Abdomen; 512x512; CT
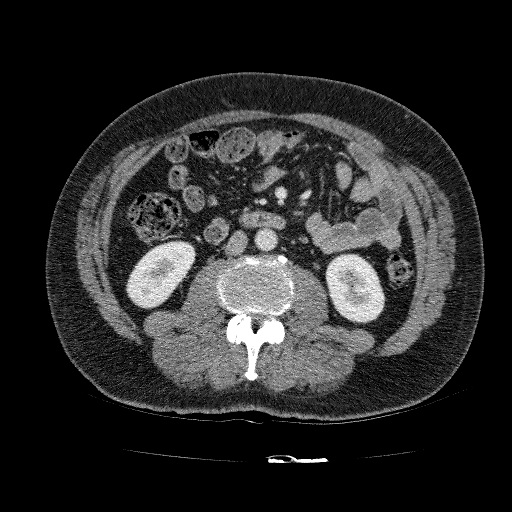

{
  "kidney": [
    "(left=127, top=242, right=194, bottom=307)",
    "(left=326, top=255, right=383, bottom=321)"
  ]
}